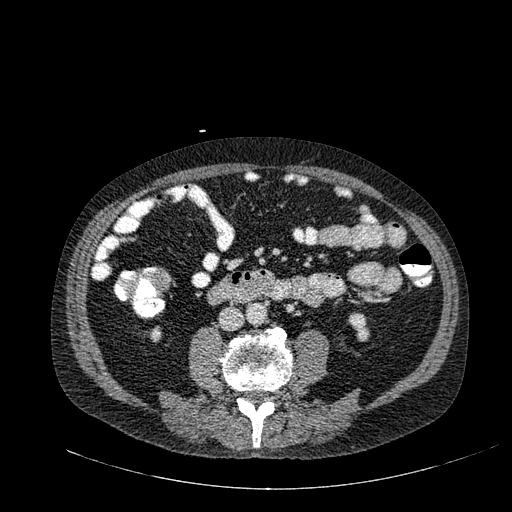
Abdomen, CT slice

2 kidney regions are bounded by region(149, 326, 161, 341); region(348, 313, 369, 341).